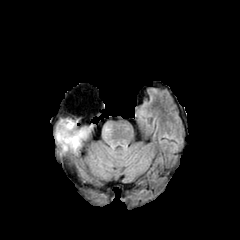
FLAIR magnetic resonance.
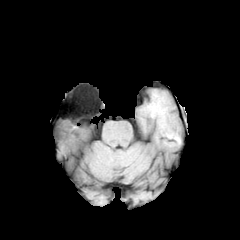
T1-weighted magnetic resonance of the same slice.
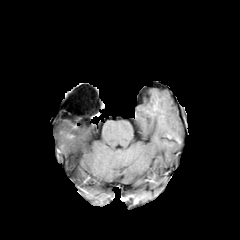
Post-contrast T1-weighted MR.
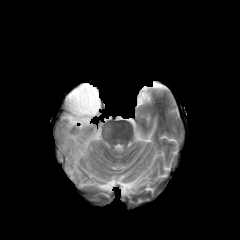
T2-weighted MR image.
Head
The edema appears at left=58, top=118, right=89, bottom=151.